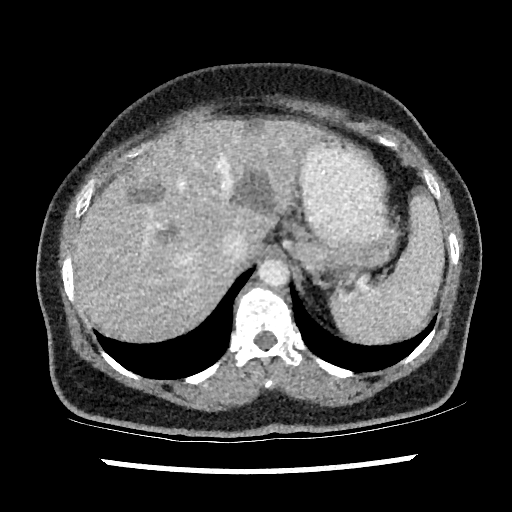 Liver; CT scan slice
liver: <bbox>71, 118, 322, 339</bbox> | hepatic lesion: <bbox>158, 228, 176, 242</bbox>, <bbox>126, 186, 164, 203</bbox>, <bbox>231, 171, 274, 213</bbox>, <bbox>240, 119, 263, 131</bbox>